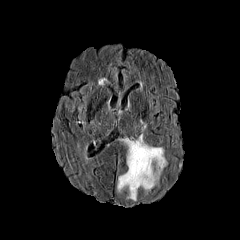
FLAIR MR.
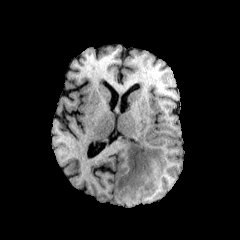
T1-weighted magnetic resonance.
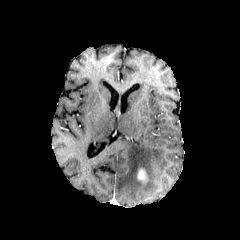
Post-contrast T1-weighted MRI.
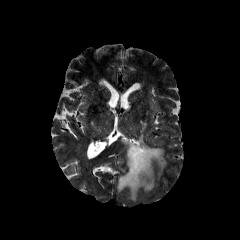
T2-weighted MR of the same slice.
{"edema": ["x1=116, y1=120, x2=167, y2=201"], "enhancing_tumor": ["x1=137, y1=169, x2=146, y2=182"]}